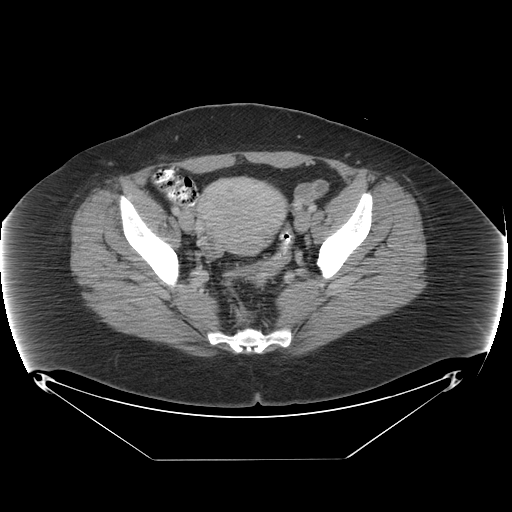
CT
Colon tumor = bbox=[226, 254, 290, 285].